CT image, Liver, 512x512 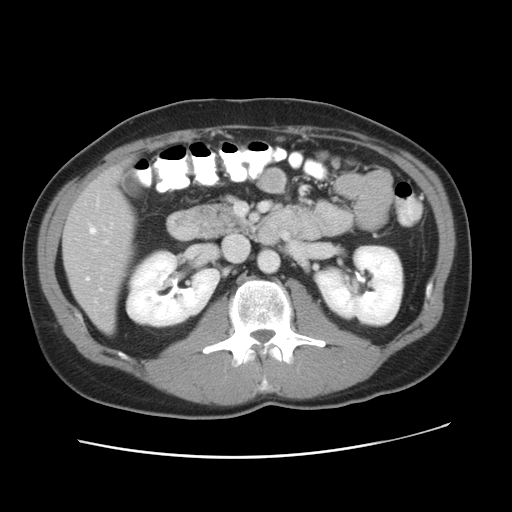

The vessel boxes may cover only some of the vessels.
hepatic vessel: [104, 240, 107, 242], [97, 199, 98, 201], [95, 298, 96, 301], [103, 227, 105, 229], [99, 288, 101, 290], [86, 277, 88, 279], [89, 224, 96, 233]